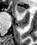
37x45 px; MR image; Medial temporal lobe
anterior hippocampus: [17,6,24,12]